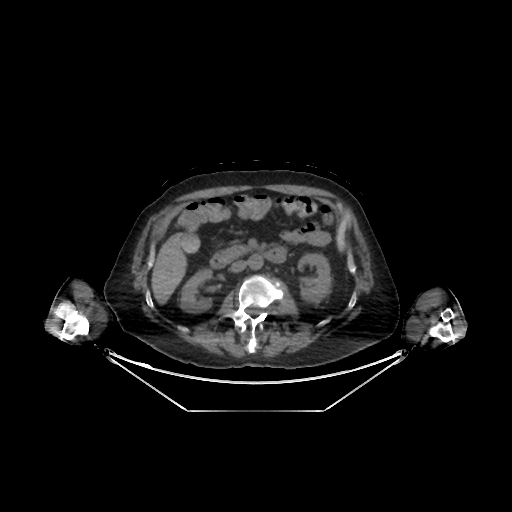
Abdomen, CT scan slice, 512x512 px
The liver is located at [152,230,199,302]. 2 kidney regions are located at [297,252,334,307], [177,266,217,313].